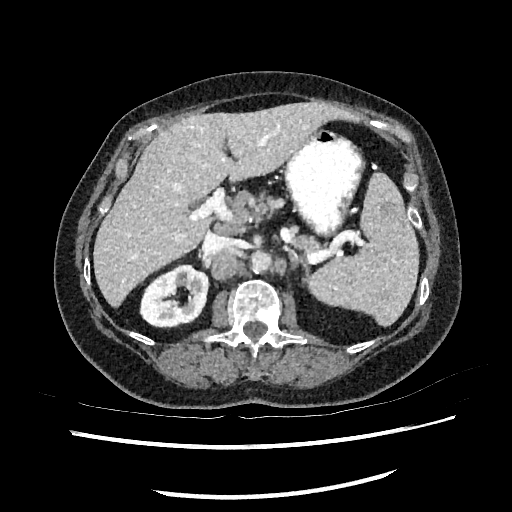

CT | 512x512

Segmented structures:
• liver: [93, 103, 356, 306]
• kidney: [141, 265, 207, 326]